Slice 106 of 165; CT image; Field of view 364x364 mm

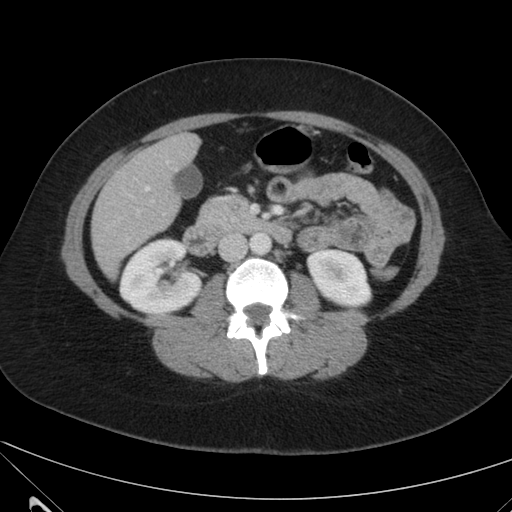

Kidney: bounding box left=310, top=250, right=369, bottom=304; left=121, top=240, right=199, bottom=313.
Liver: bounding box left=92, top=132, right=200, bottom=278.